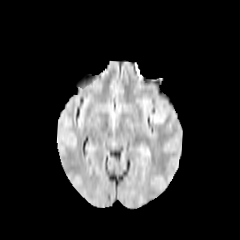
FLAIR magnetic resonance.
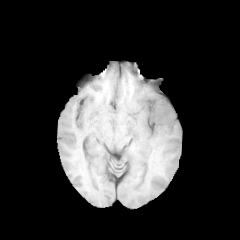
T1-weighted MR image of the same slice.
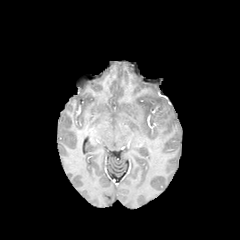
Post-contrast T1-weighted MR.
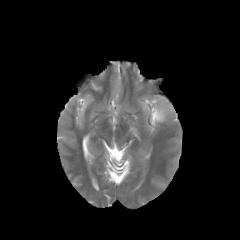
T2-weighted MR image.
The edema appears at left=153, top=107, right=170, bottom=125.